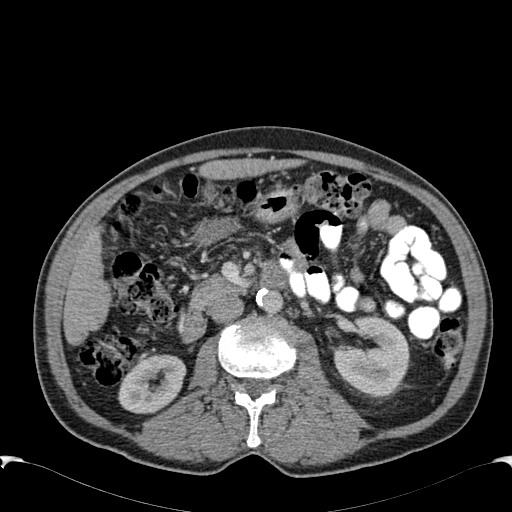
CT.

Annotated regions:
* kidney: 334, 317, 408, 396; 119, 355, 185, 412
* liver: 201, 159, 302, 179; 63, 232, 111, 344